Slice 92/155; Head
FLAIR MR.
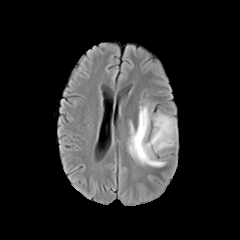
T1-weighted magnetic resonance.
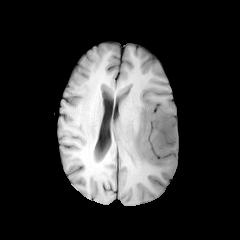
Post-contrast T1-weighted MR.
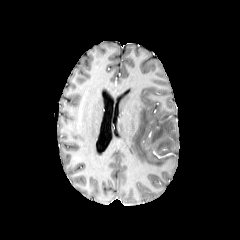
T2-weighted MRI.
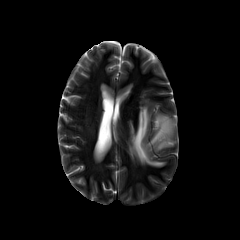
{"edema": ["bbox(126, 99, 177, 167)"]}